Brain, Slice 106 of 155
FLAIR magnetic resonance.
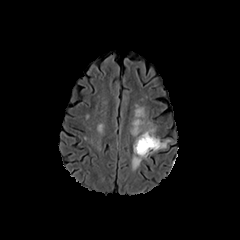
T1-weighted MRI.
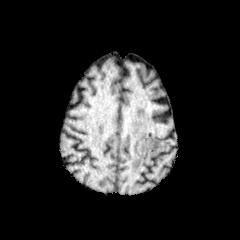
Post-contrast T1-weighted MRI.
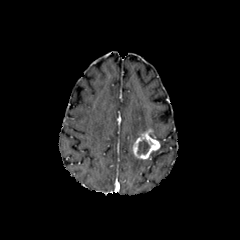
T2-weighted MR image.
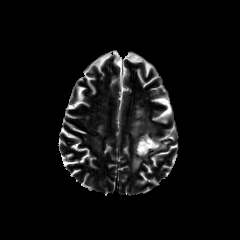
<segmentation>
  <enhancing_tumor>133,127,160,159</enhancing_tumor>
  <non-enhancing_tumor_core>136,139,150,155</non-enhancing_tumor_core>
  <edema>130,105,155,141; 159,140,171,149; 131,154,142,172</edema>
</segmentation>